CT slice. Slice 437/683.
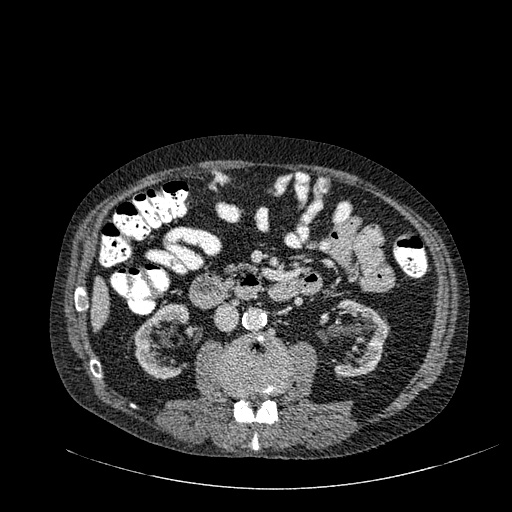 Kidney = l=327, t=301, r=389, b=376; l=185, t=326, r=197, b=338; l=320, t=313, r=328, b=324; l=316, t=331, r=327, b=341; l=134, t=304, r=189, b=379.
Liver = l=93, t=277, r=108, b=330.